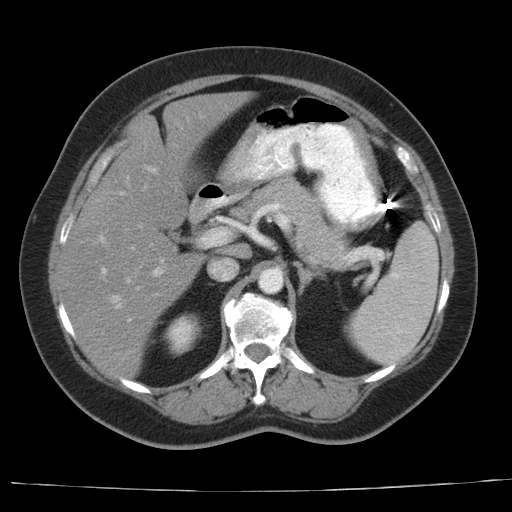
CT slice. 512x512. Abdomen. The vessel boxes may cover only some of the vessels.
6 hepatic vessel regions are located at [111,296,119,307], [101,269,105,272], [148,168,154,172], [153,269,160,275], [136,287,137,289], [120,192,122,195].